CT scan slice

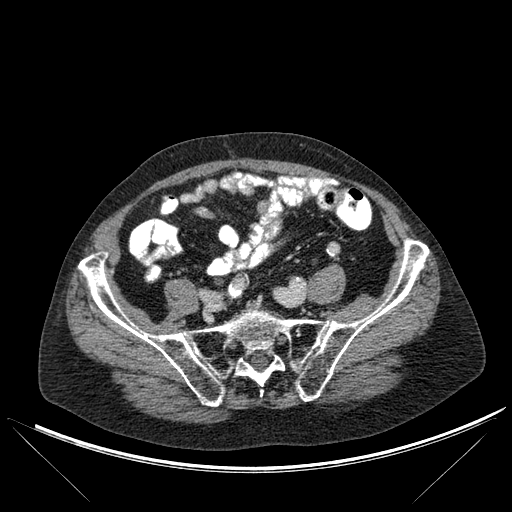

Bone — box=[78, 239, 428, 406]; box=[234, 355, 284, 386].